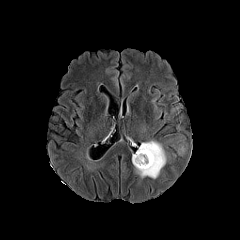
FLAIR MR.
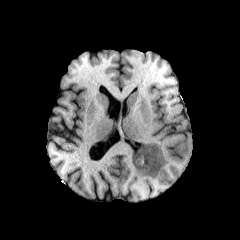
Same slice, T1-weighted MR image.
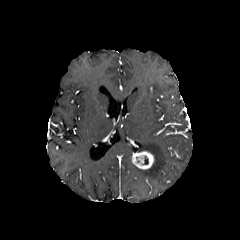
Same slice, post-contrast T1-weighted MR.
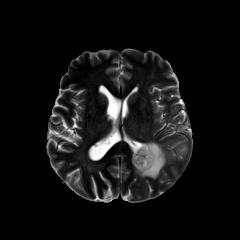
T2-weighted MR image.
Brain
enhancing tumor: x1=132 y1=151 x2=153 y2=169 | edema: x1=135 y1=142 x2=166 y2=178